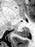
Hippocampus, Magnetic resonance
<segmentation>
  <posterior_hippocampus>left=16, top=27, right=28, bottom=37</posterior_hippocampus>
</segmentation>